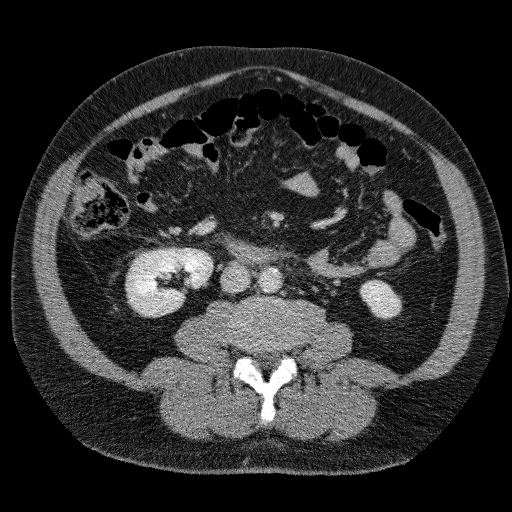

Image size 512x512, CT

2 kidney regions appear at x1=361, y1=281, x2=399, y2=317; x1=127, y1=248, x2=211, y2=315.